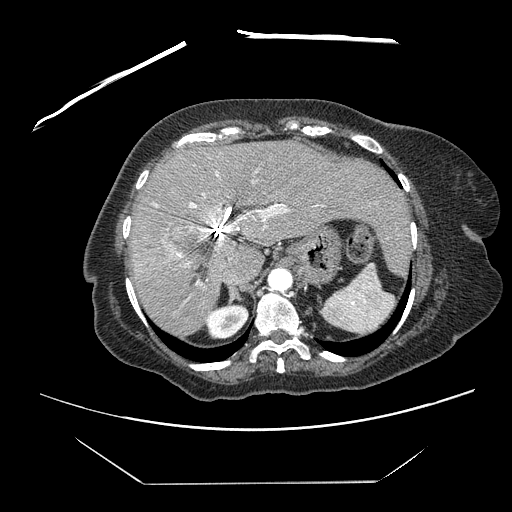 CT image.

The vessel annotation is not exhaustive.
liver_tumor:
  - (169, 223, 218, 270)
hepatic_vessel:
  - (224, 215, 246, 233)
  - (256, 204, 289, 221)
  - (263, 225, 265, 228)
  - (219, 237, 224, 245)
  - (252, 216, 254, 218)
  - (314, 205, 317, 206)
  - (189, 202, 196, 207)
  - (151, 202, 157, 206)
  - (202, 193, 205, 196)